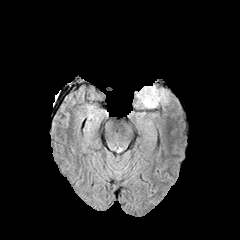
FLAIR MRI.
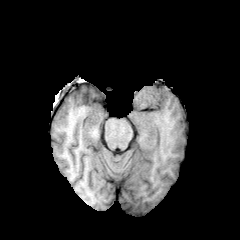
T1-weighted MR image.
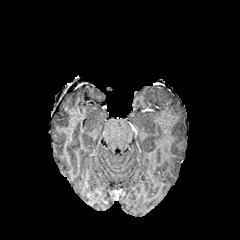
Post-contrast T1-weighted MR image of the same slice.
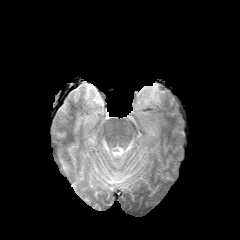
Same slice, T2-weighted MR.
Brain
• edema: <bbox>137, 86, 161, 107</bbox>